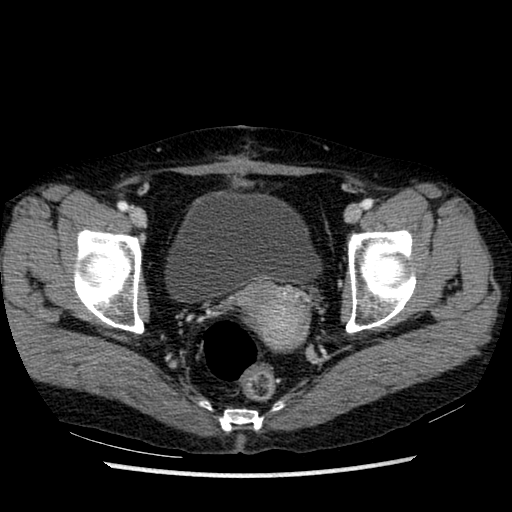 CT image
The urinary bladder is located at 164,191,322,303.